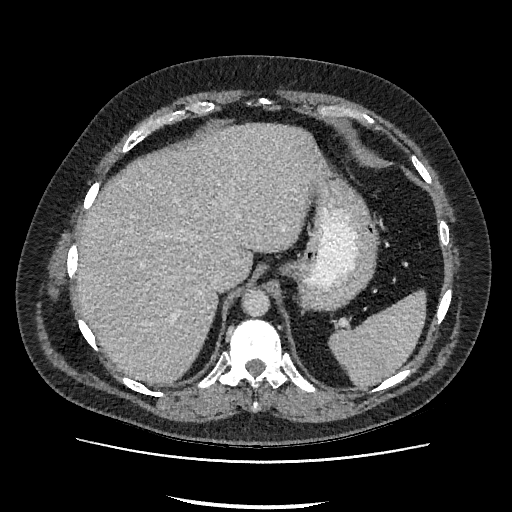

Liver. 512x512 px. CT slice.
The liver is at [77, 124, 319, 382].